Head
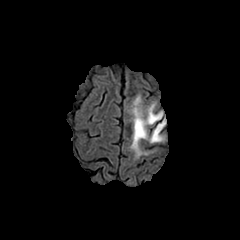
FLAIR MR.
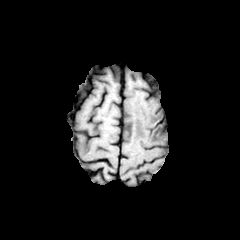
T1-weighted magnetic resonance.
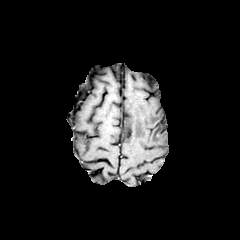
Same slice, post-contrast T1-weighted MR.
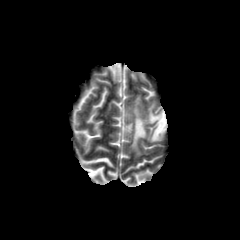
T2-weighted MRI.
The non-enhancing tumor core appears at bbox(154, 123, 162, 139). The edema lies within bbox(130, 95, 166, 155).